Slice index 601 | CT
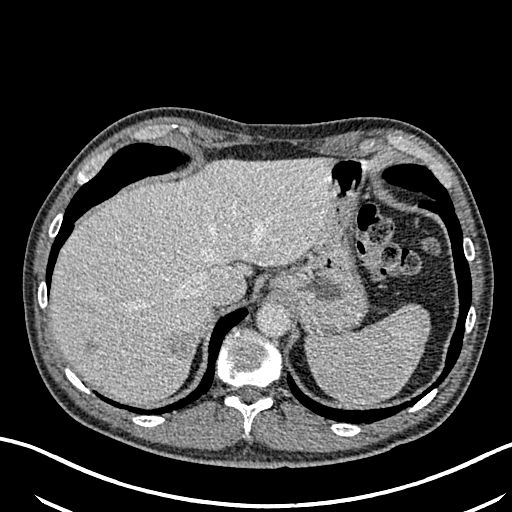

Liver lesion: bounding box rect(85, 342, 96, 351); rect(167, 332, 191, 358).
Liver: bounding box rect(50, 157, 335, 402).